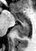 Medial temporal lobe | Magnetic resonance
The anterior hippocampus is located at <box>15,16,26,21</box>. The posterior hippocampus is at <box>14,22,29,38</box>.